Computed tomography. 512x512. 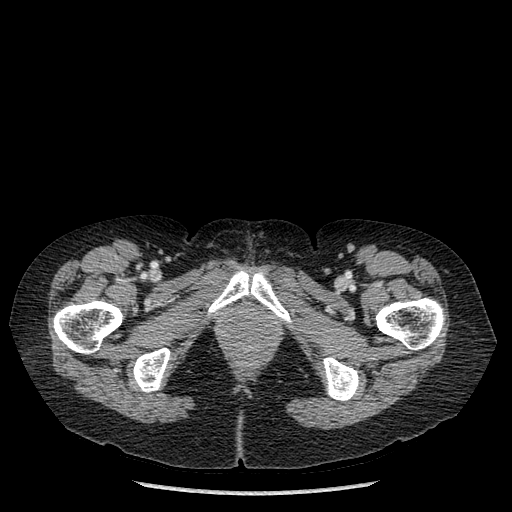

Bone at x1=208 y1=268 x2=292 y2=327, x1=375 y1=298 x2=444 y2=349, x1=132 y1=348 x2=170 y2=392, x1=322 y1=357 x2=359 y2=400, x1=53 y1=299 x2=122 y2=353.